Slice 44 of 151; CT slice 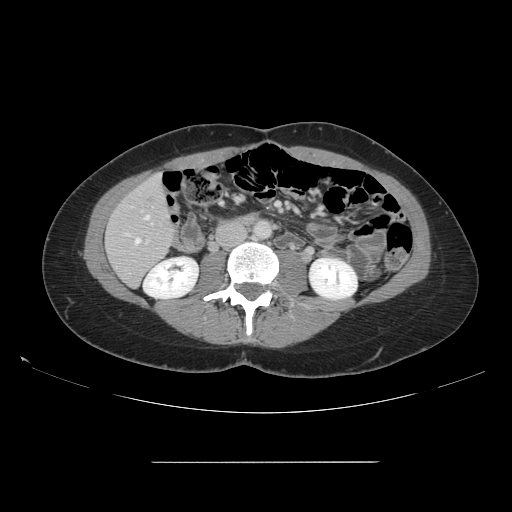

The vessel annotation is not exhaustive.
5 hepatic vessel regions are located at bbox(151, 223, 152, 224); bbox(144, 215, 149, 219); bbox(124, 233, 129, 235); bbox(146, 240, 148, 242); bbox(135, 238, 140, 243).